FLAIR magnetic resonance.
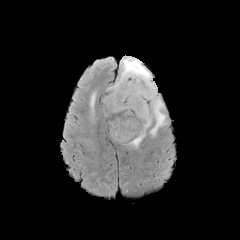
T1-weighted MR.
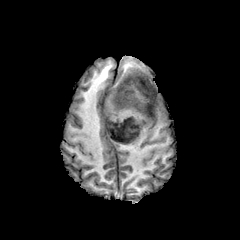
Post-contrast T1-weighted MR image.
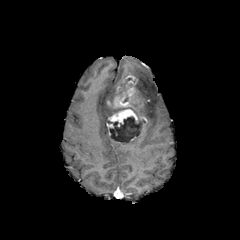
T2-weighted MR.
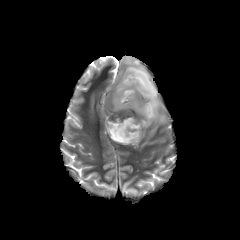
Brain
2 enhancing tumor regions are located at bbox(114, 87, 135, 107); bbox(108, 109, 137, 126). 2 edema regions are bounded by bbox(129, 105, 152, 145); bbox(109, 56, 165, 135). The non-enhancing tumor core appears at bbox(107, 77, 147, 143).